FLAIR MR.
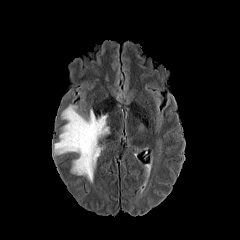
T1-weighted MR image.
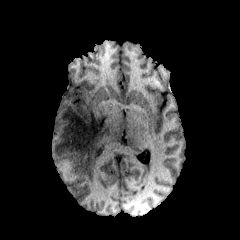
Post-contrast T1-weighted MR image.
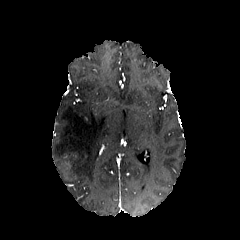
T2-weighted magnetic resonance.
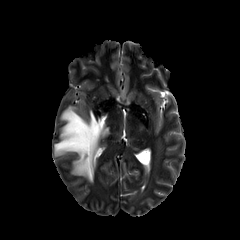
Image size 240x240 | Brain
Segmented structures:
• edema: 54, 105, 109, 183